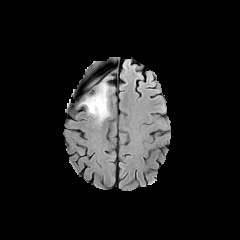
FLAIR MR image.
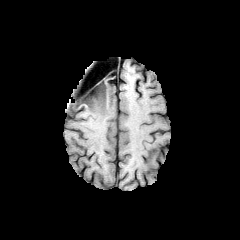
T1-weighted magnetic resonance of the same slice.
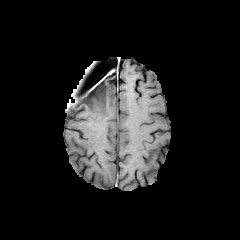
Post-contrast T1-weighted magnetic resonance.
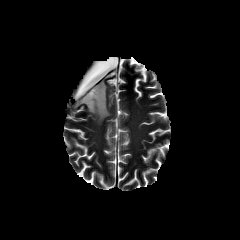
Same slice, T2-weighted MRI.
Brain
Non-enhancing tumor core — (82, 82, 103, 101).
Edema — (80, 78, 111, 123).